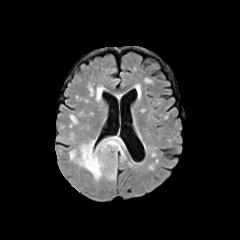
FLAIR MR image.
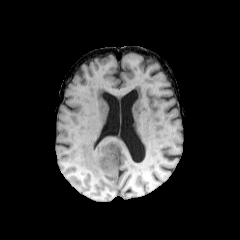
T1-weighted MR.
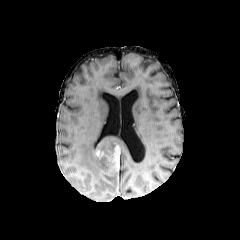
Post-contrast T1-weighted MR of the same slice.
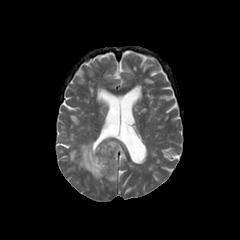
T2-weighted MR of the same slice.
Head
non-enhancing tumor core: <bbox>97, 143, 118, 171</bbox> | edema: <bbox>96, 129, 126, 149</bbox>, <bbox>120, 149, 126, 161</bbox>, <bbox>69, 137, 116, 181</bbox> | enhancing tumor: <bbox>100, 145, 120, 175</bbox>